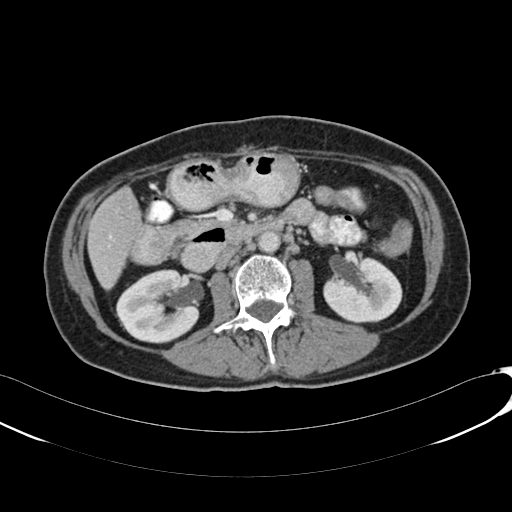

CT scan slice.
Kidney: rect(117, 271, 197, 341); rect(324, 259, 401, 321).
Liver: rect(89, 187, 140, 288).